Abdomen; CT slice; 512x512 px
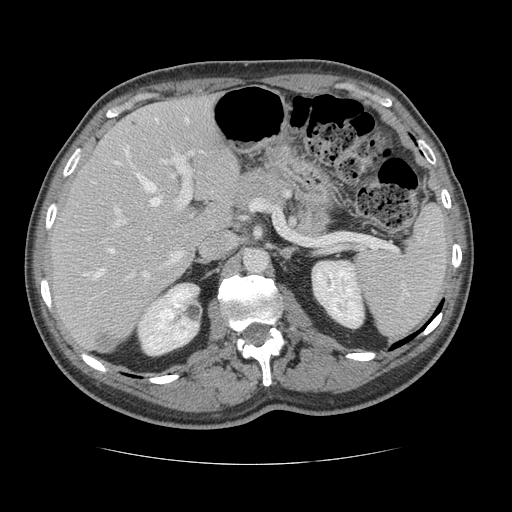

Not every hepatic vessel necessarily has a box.
Liver tumor — <box>96,332,117,350</box>.
Top 15 of 19 hepatic vessel regions — <box>161,146,191,206</box>, <box>185,118,188,121</box>, <box>114,205,125,225</box>, <box>112,161,119,163</box>, <box>82,273,88,275</box>, <box>123,146,128,153</box>, <box>107,248,114,252</box>, <box>90,268,104,277</box>, <box>155,118,158,121</box>, <box>169,252,181,261</box>, <box>135,172,155,191</box>, <box>189,150,193,153</box>, <box>143,271,148,277</box>, <box>150,196,161,205</box>, <box>128,269,134,276</box>.